FLAIR MRI.
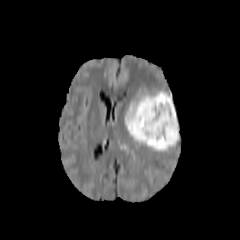
T1-weighted MR image.
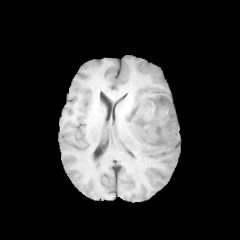
Post-contrast T1-weighted MRI.
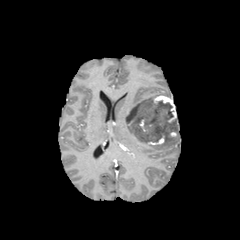
T2-weighted MR image.
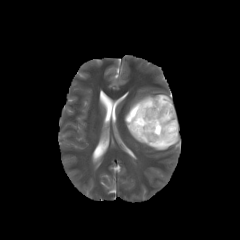
3 edema regions are located at (126, 86, 170, 117), (124, 118, 146, 143), (150, 121, 180, 150). 3 enhancing tumor regions are located at (153, 95, 177, 122), (139, 119, 145, 131), (147, 133, 164, 144). The non-enhancing tumor core lies within (126, 99, 178, 147).